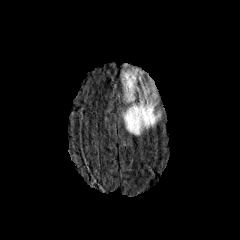
FLAIR MRI.
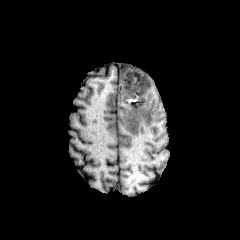
T1-weighted MR image of the same slice.
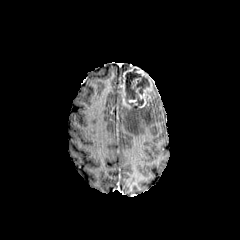
Post-contrast T1-weighted magnetic resonance.
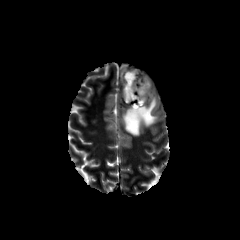
Same slice, T2-weighted MRI.
240x240 px.
non-enhancing_tumor_core:
  - 125,69,149,99
edema:
  - 122,102,161,136
enhancing_tumor:
  - 120,66,157,108